Slice index 15. CT scan slice.

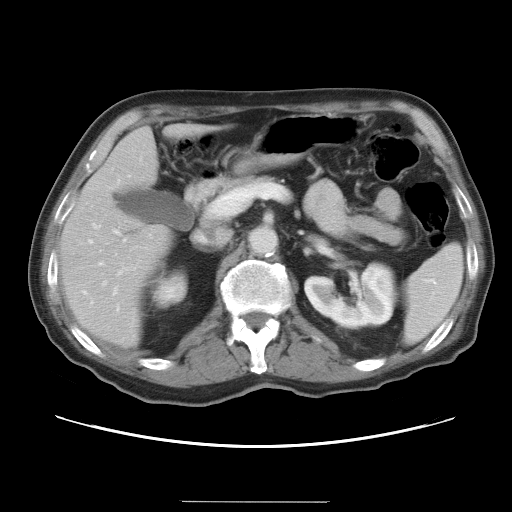
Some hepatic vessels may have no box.
Hepatic vessel at left=82, top=291, right=85, bottom=293; left=113, top=229, right=119, bottom=234; left=129, top=312, right=132, bottom=324; left=122, top=238, right=125, bottom=241; left=148, top=235, right=150, bottom=237; left=116, top=306, right=118, bottom=310.